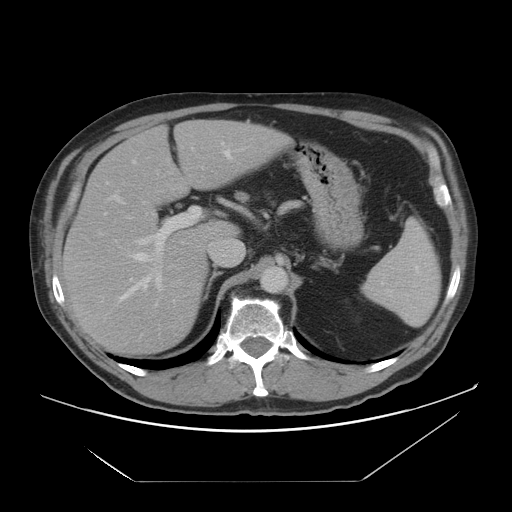 Computed tomography | Abdomen
The liver is bounded by 60,120,293,354.